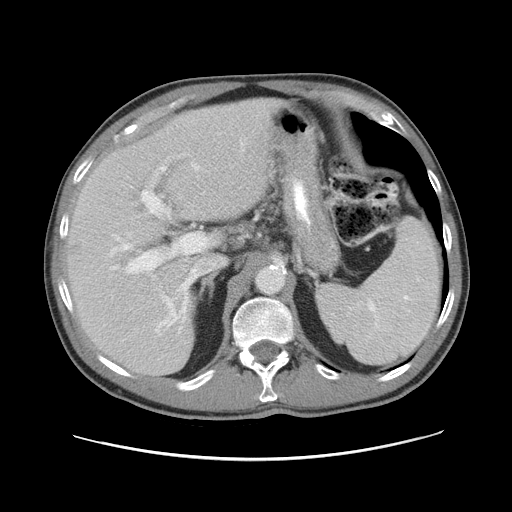
CT; 512x512 px; Liver

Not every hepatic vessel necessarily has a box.
Hepatic vessel: bounding box x1=110, y1=265, x2=118, y2=269; x1=126, y1=233, x2=206, y2=272; x1=154, y1=165, x2=165, y2=177; x1=192, y1=163, x2=199, y2=170; x1=113, y1=234, x2=120, y2=240; x1=240, y1=140, x2=244, y2=145; x1=155, y1=284, x2=186, y2=335; x1=127, y1=232, x2=130, y2=236; x1=151, y1=183, x2=153, y2=186; x1=166, y1=157, x2=168, y2=160; x1=109, y1=244, x2=132, y2=256; x1=180, y1=154, x2=184, y2=155; x1=153, y1=276, x2=155, y2=278; x1=192, y1=210, x2=193, y2=212; x1=141, y1=190, x2=169, y2=215.